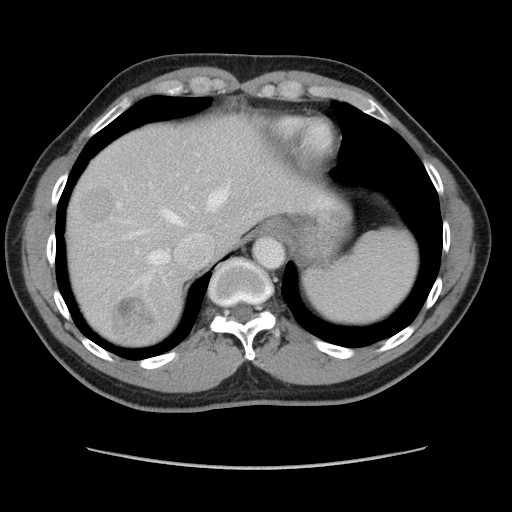

512x512 px | Liver | CT image
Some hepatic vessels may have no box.
Annotated regions:
* liver tumor: (x1=81, y1=186, x2=113, y2=222), (x1=110, y1=297, x2=155, y2=341)
* hepatic vessel: (x1=104, y1=232, x2=105, y2=234), (x1=136, y1=249, x2=138, y2=252), (x1=228, y1=180, x2=229, y2=182), (x1=148, y1=249, x2=169, y2=264), (x1=176, y1=232, x2=212, y2=265), (x1=189, y1=205, x2=193, y2=209), (x1=124, y1=221, x2=126, y2=222), (x1=161, y1=209, x2=187, y2=226), (x1=117, y1=202, x2=121, y2=207), (x1=186, y1=186, x2=187, y2=188), (x1=130, y1=275, x2=150, y2=289), (x1=123, y1=230, x2=145, y2=239), (x1=150, y1=184, x2=153, y2=187), (x1=207, y1=188, x2=228, y2=211)